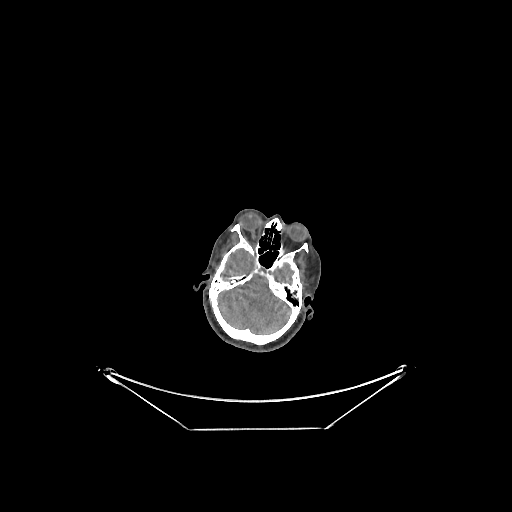
CT image
Segmented structures:
- brain: (220, 248, 255, 281), (268, 263, 293, 285), (217, 273, 290, 334)